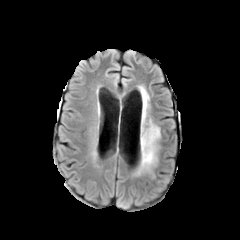
FLAIR MR image.
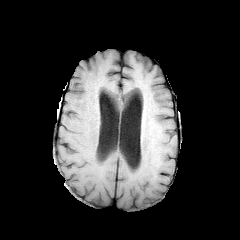
T1-weighted magnetic resonance of the same slice.
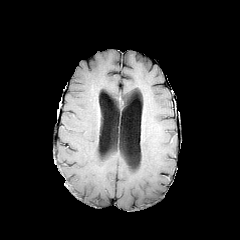
Post-contrast T1-weighted MR.
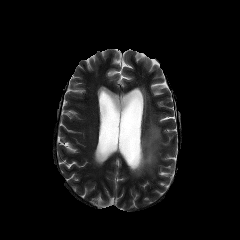
Same slice, T2-weighted MRI.
240x240. Head.
Edema at (138, 88, 160, 173).